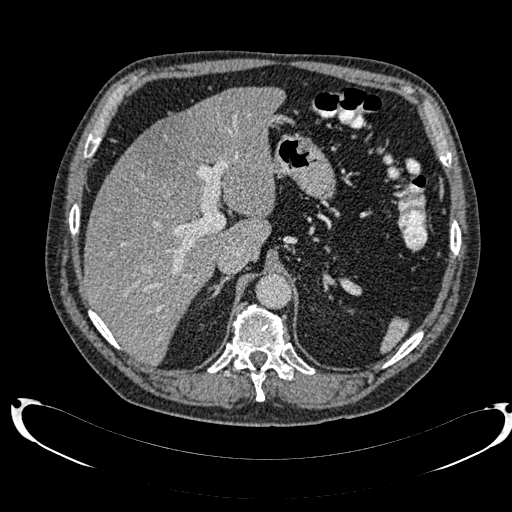 512x512 px. CT image.

Liver: bounding box (84, 87, 285, 365).
Hepatic lesion: bounding box (135, 118, 200, 180).